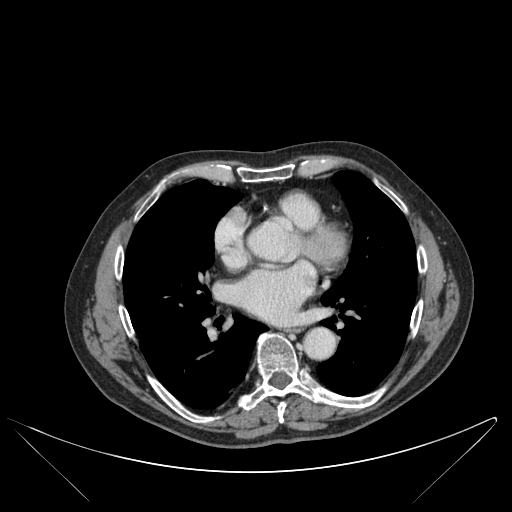 CT | Thorax
8 bone regions appear at [417, 246, 427, 272], [237, 164, 295, 181], [410, 300, 422, 335], [119, 306, 133, 336], [114, 246, 123, 278], [148, 377, 217, 422], [278, 402, 285, 422], [239, 333, 384, 409]. 2 lung regions are bounded by [317, 170, 416, 396], [123, 179, 267, 408].